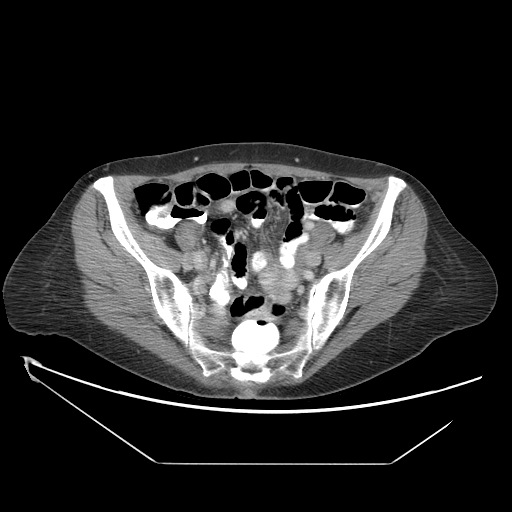 CT.
The colon tumor lies within rect(157, 204, 171, 217).